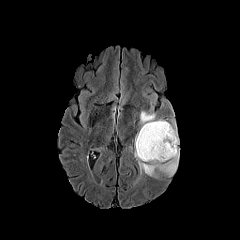
FLAIR magnetic resonance.
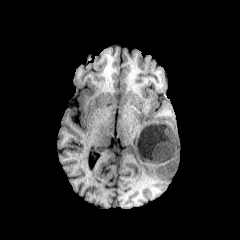
T1-weighted magnetic resonance of the same slice.
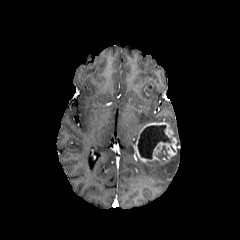
Post-contrast T1-weighted MR image.
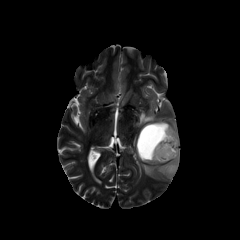
T2-weighted MR of the same slice.
2 edema regions are located at x1=136, y1=98, x2=169, y2=129; x1=138, y1=120, x2=178, y2=177. 2 non-enhancing tumor core regions appear at x1=158, y1=152, x2=167, y2=160; x1=137, y1=125, x2=170, y2=159. The enhancing tumor is at x1=134, y1=122, x2=177, y2=162.